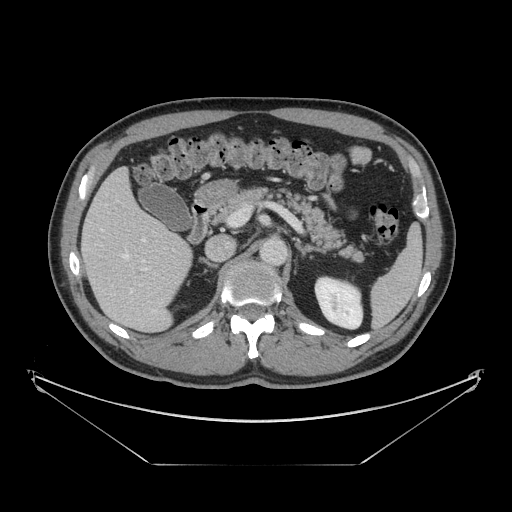
CT; 512x512
Pancreas — [215,187,364,262].